Head. Slice 59 of 155.
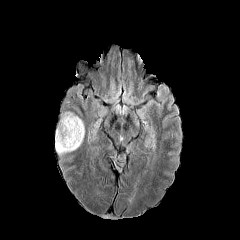
FLAIR MR image.
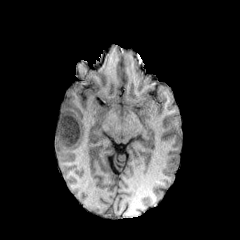
Same slice, T1-weighted MR image.
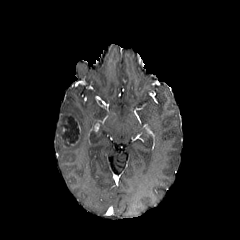
Same slice, post-contrast T1-weighted MRI.
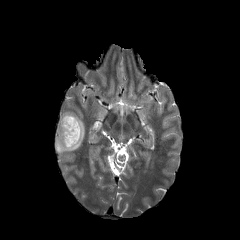
T2-weighted MR image.
{"edema": ["rect(55, 112, 85, 155)"], "non-enhancing_tumor_core": ["rect(57, 115, 80, 146)"]}